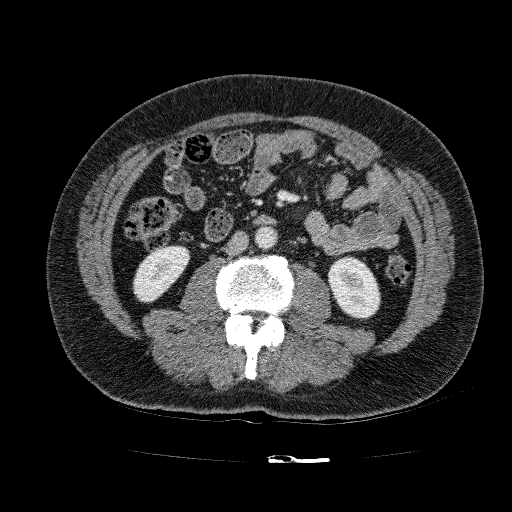

Abdomen. 512x512 px. Computed tomography. <segmentation>
  <kidney><box>134,246,189,301</box>, <box>328,258,379,317</box></kidney>
</segmentation>